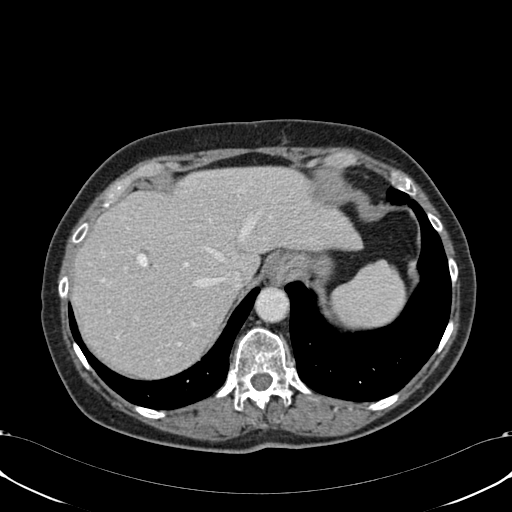 CT scan slice
The liver is bounded by bbox=[72, 167, 361, 376].